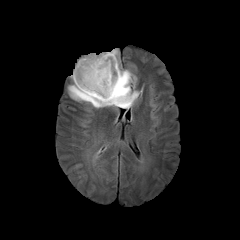
FLAIR MR image.
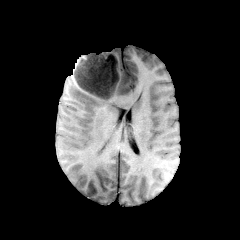
T1-weighted MRI.
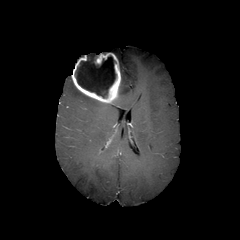
Post-contrast T1-weighted magnetic resonance of the same slice.
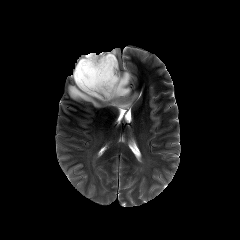
T2-weighted MR image.
Image size 240x240
enhancing tumor: box=[71, 53, 120, 104] | edema: box=[68, 60, 140, 110]; box=[108, 48, 119, 57] | non-enhancing tumor core: box=[75, 54, 116, 98]